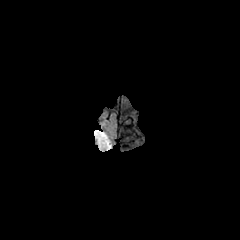
FLAIR MR image.
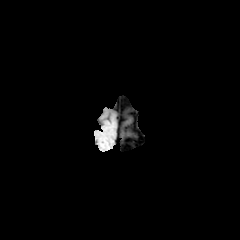
T1-weighted MRI.
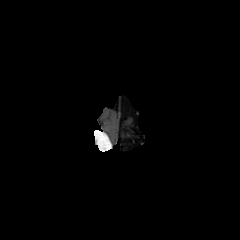
Post-contrast T1-weighted MRI of the same slice.
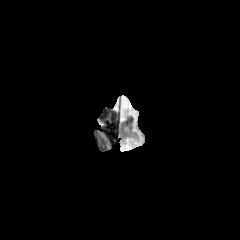
T2-weighted magnetic resonance.
Brain
The enhancing tumor is located at box(94, 130, 111, 151).